Slice 83/155
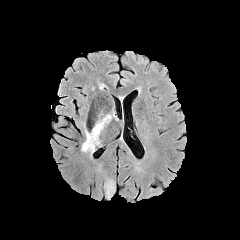
FLAIR magnetic resonance.
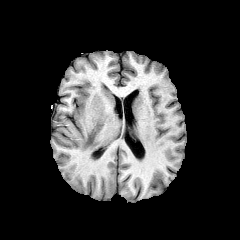
T1-weighted MR of the same slice.
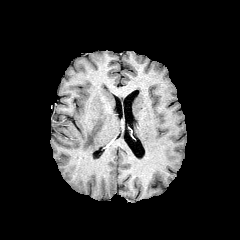
Post-contrast T1-weighted MRI of the same slice.
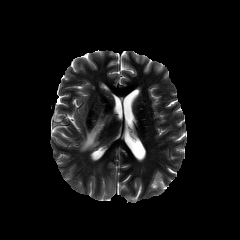
T2-weighted MRI.
The edema appears at (81, 111, 115, 153).